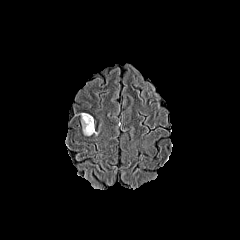
FLAIR MR image.
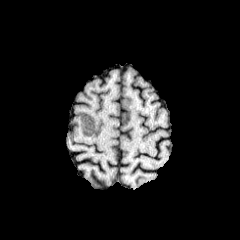
T1-weighted MRI.
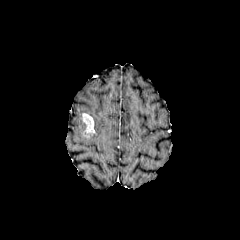
Post-contrast T1-weighted MR of the same slice.
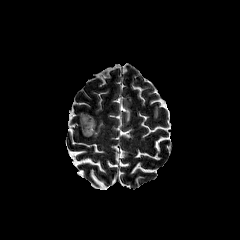
T2-weighted MRI.
Brain
The enhancing tumor lies within 83:113:94:132. The non-enhancing tumor core appears at 81:114:94:134.